Slice 93/155 | Image size 240x240
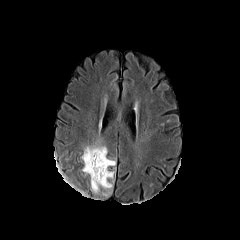
FLAIR MRI.
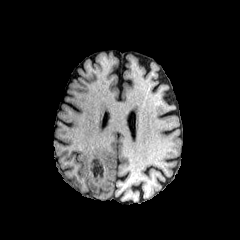
T1-weighted MRI of the same slice.
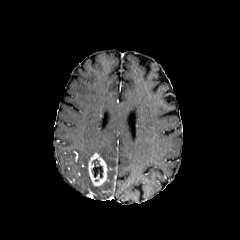
Post-contrast T1-weighted MRI.
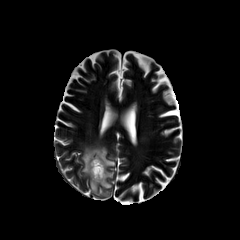
Same slice, T2-weighted MRI.
The non-enhancing tumor core is bounded by 91,159,104,178. 3 edema regions are bounded by 101,182,111,189; 91,182,99,193; 81,146,115,173. The enhancing tumor lies within 87,153,107,186.